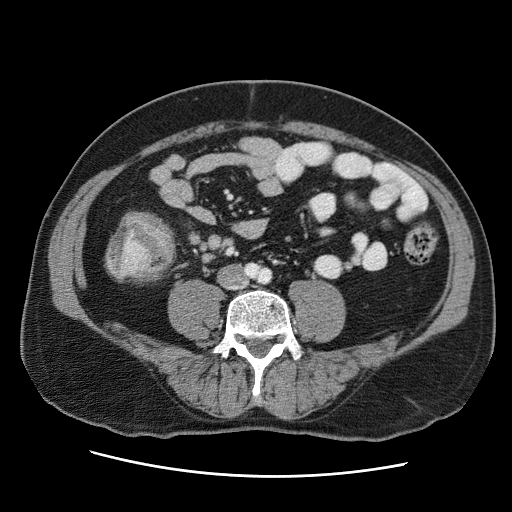 512x512, CT image
colon tumor: x1=105, y1=211, x2=173, y2=281